Slice index 100; Field of view 240x240 mm; 240x240; Head
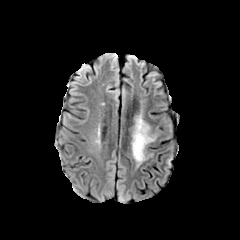
FLAIR MR image.
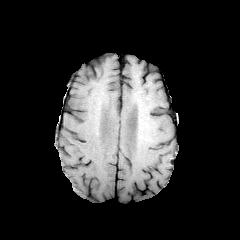
T1-weighted MRI.
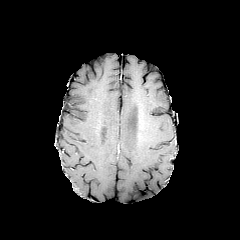
Post-contrast T1-weighted MR of the same slice.
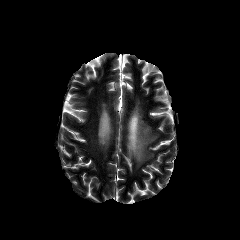
Same slice, T2-weighted MR.
The edema is at <bbox>131, 116, 155, 165</bbox>.